Slice 136 of 188; CT scan slice
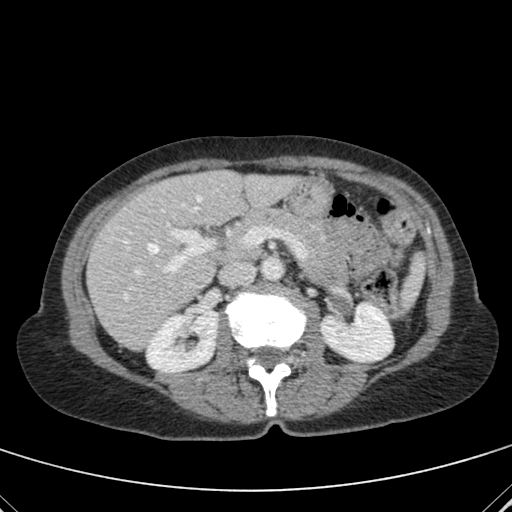

Liver = <bbox>87, 171, 295, 348</bbox>.
Kidney = <bbox>147, 314, 217, 371</bbox>, <bbox>321, 306, 392, 361</bbox>.